Image width 472 mm | Image size 512x512 | CT image 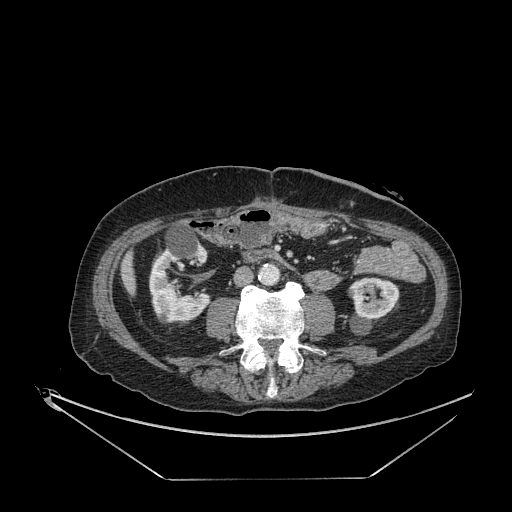

The liver appears at <bbox>123, 252, 134, 294</bbox>. 3 kidney regions are bounded by <bbox>150, 249, 209, 321</bbox>, <bbox>350, 278, 398, 319</bbox>, <bbox>195, 245, 206, 262</bbox>.